FLAIR magnetic resonance.
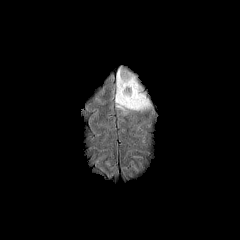
T1-weighted magnetic resonance.
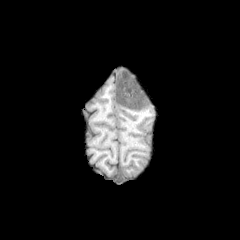
Post-contrast T1-weighted MR.
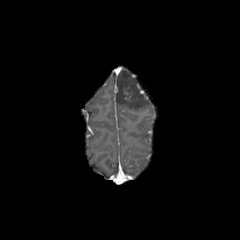
T2-weighted MR.
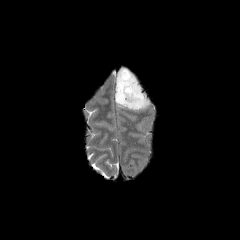
Segmented structures:
- edema: (116,73,150,109)
- non-enhancing tumor core: (124,80,136,94), (121,71,130,80)
- enhancing tumor: (121,85,133,100)